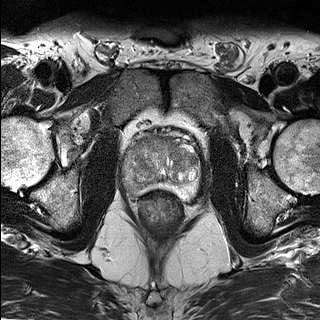
T2-weighted MRI.
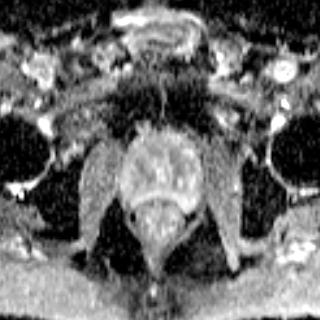
ADC magnetic resonance of the same slice.
Prostate.
The prostate peripheral zone is bounded by (left=123, top=152, right=202, bottom=201). The prostate transition zone appears at (left=128, top=135, right=201, bottom=183).